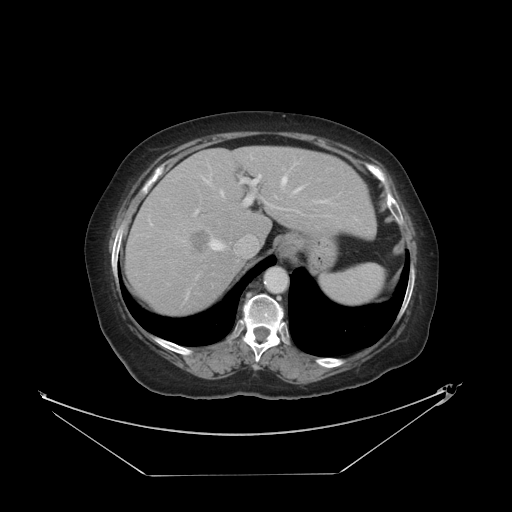 Computed tomography.
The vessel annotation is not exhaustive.
The liver tumor appears at x1=190 y1=226 x2=209 y2=250. 8 hepatic vessel regions appear at x1=208 y1=177 x2=210 y2=184, x1=211 y1=242 x2=220 y2=249, x1=265 y1=201 x2=298 y2=211, x1=201 y1=176 x2=203 y2=177, x1=282 y1=178 x2=285 y2=184, x1=241 y1=176 x2=260 y2=183, x1=187 y1=292 x2=188 y2=296, x1=244 y1=196 x2=252 y2=204.